Slice index 23 | CT scan slice 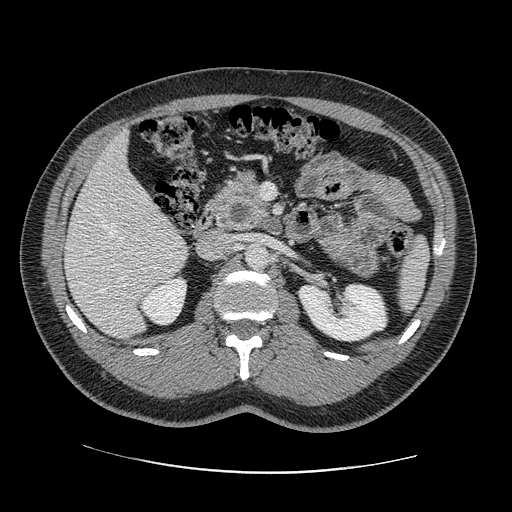
{
  "pancreas": [
    "region(206, 171, 269, 231)"
  ]
}